Image width 240 mm
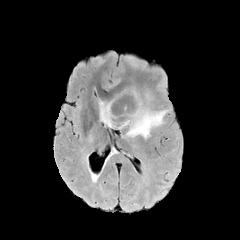
FLAIR MRI.
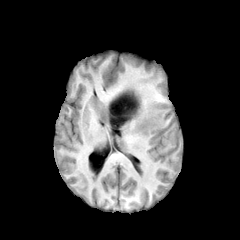
Same slice, T1-weighted MR image.
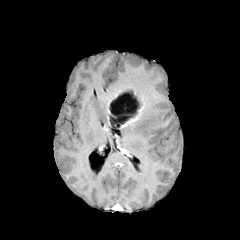
Post-contrast T1-weighted magnetic resonance.
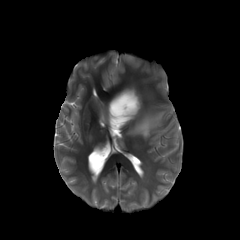
T2-weighted MRI.
<segmentation>
  <edema>(126, 108, 166, 138), (99, 101, 111, 127)</edema>
  <enhancing_tumor>(120, 107, 141, 128)</enhancing_tumor>
  <non-enhancing_tumor_core>(109, 89, 141, 128)</non-enhancing_tumor_core>
</segmentation>